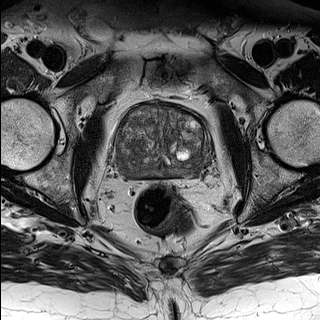
T2-weighted MR image.
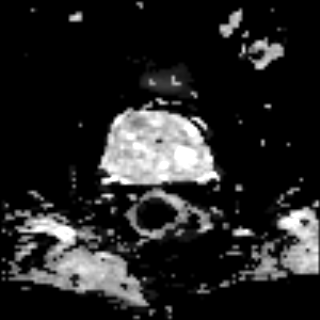
Same slice, ADC MR.
Prostate.
prostate_transition_zone:
  - <bbox>117, 107, 206, 168</bbox>
prostate_peripheral_zone:
  - <bbox>117, 138, 208, 177</bbox>